Abdomen, Computed tomography 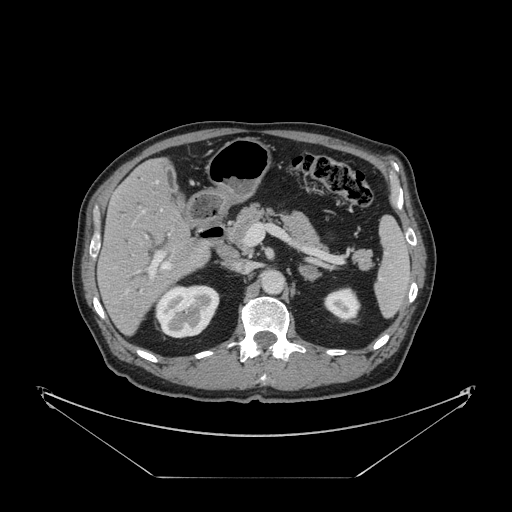
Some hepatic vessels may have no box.
Hepatic vessel at rect(142, 210, 144, 212); rect(125, 291, 127, 292); rect(155, 181, 158, 183); rect(148, 251, 170, 277); rect(244, 223, 267, 245).